Abdomen. CT. Slice index 45.
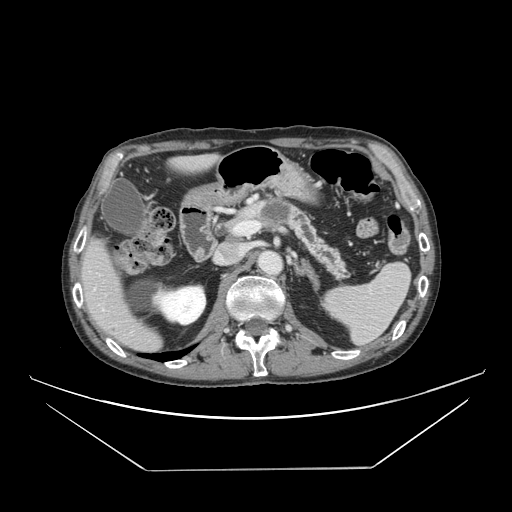

Pancreatic tumor at left=262, top=202, right=291, bottom=220.
Pancreas at left=228, top=196, right=352, bottom=282.